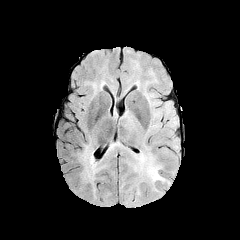
FLAIR MR image.
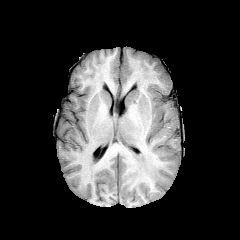
T1-weighted MRI.
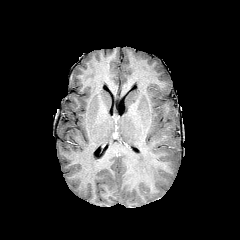
Same slice, post-contrast T1-weighted magnetic resonance.
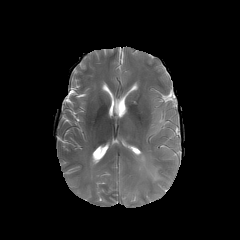
T2-weighted magnetic resonance.
Brain, 240x240 px
2 edema regions are bounded by <box>132,150,170,186</box>, <box>78,144,102,184</box>.